Head; Slice 43/155
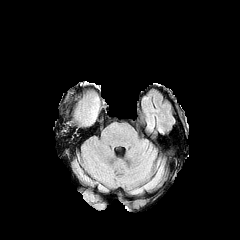
FLAIR MRI.
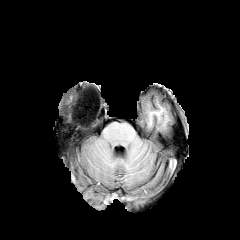
T1-weighted MR of the same slice.
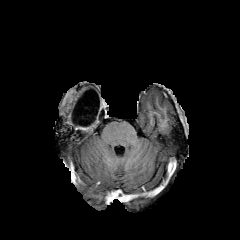
Same slice, post-contrast T1-weighted MR.
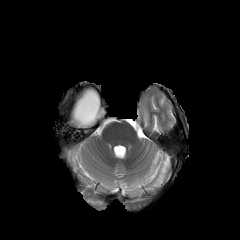
T2-weighted magnetic resonance of the same slice.
Non-enhancing tumor core = <bbox>78, 95, 98, 123</bbox>.